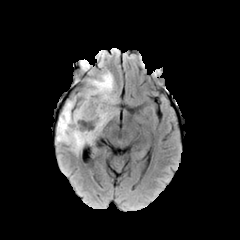
FLAIR MRI.
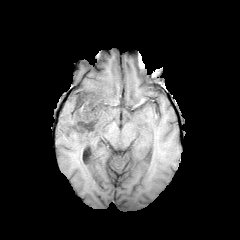
T1-weighted magnetic resonance.
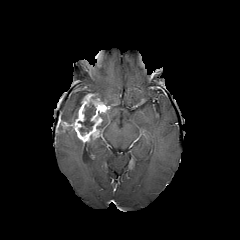
Post-contrast T1-weighted MRI of the same slice.
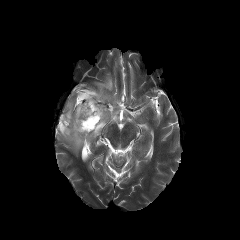
T2-weighted magnetic resonance.
Head, Image size 240x240
Enhancing tumor — {"x1": 57, "y1": 93, "x2": 110, "y2": 143}.
Non-enhancing tumor core — {"x1": 80, "y1": 105, "x2": 94, "y2": 131}, {"x1": 73, "y1": 90, "x2": 97, "y2": 121}.
Edema — {"x1": 101, "y1": 108, "x2": 118, "y2": 128}, {"x1": 84, "y1": 73, "x2": 119, "y2": 104}, {"x1": 56, "y1": 130, "x2": 86, "y2": 153}, {"x1": 60, "y1": 97, "x2": 75, "y2": 123}.